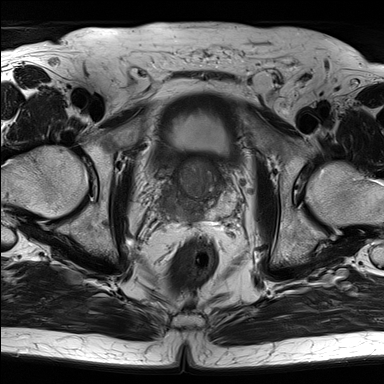
T2-weighted MR.
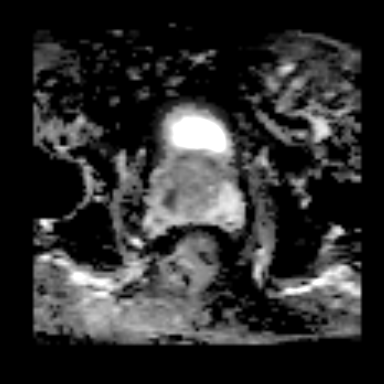
ADC MR of the same slice.
Prostate. 384x384.
prostate_transition_zone:
  - box(172, 159, 226, 200)
prostate_peripheral_zone:
  - box(163, 180, 236, 223)